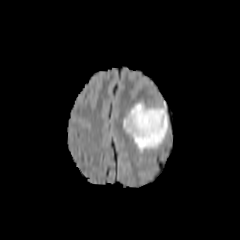
FLAIR MR.
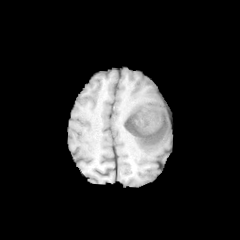
T1-weighted MR image.
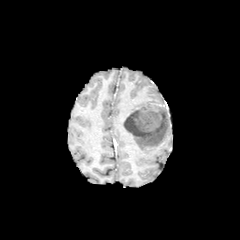
Post-contrast T1-weighted magnetic resonance.
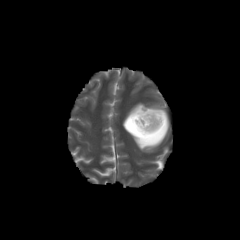
T2-weighted magnetic resonance.
Head.
The edema lies within bbox(123, 99, 170, 151). The non-enhancing tumor core is located at bbox(124, 106, 162, 137).